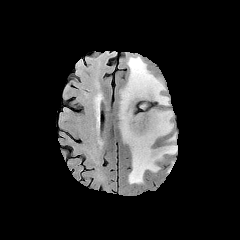
FLAIR MRI.
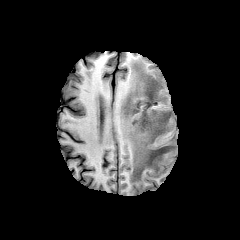
Same slice, T1-weighted MRI.
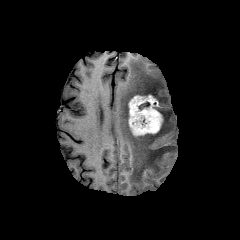
Post-contrast T1-weighted MRI of the same slice.
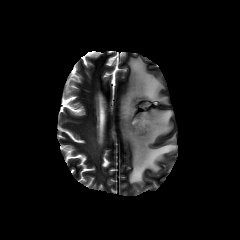
T2-weighted MR of the same slice.
Head
Segmented structures:
* non-enhancing tumor core: l=159, t=145, r=172, b=152; l=135, t=82, r=159, b=113; l=126, t=95, r=135, b=118; l=146, t=113, r=169, b=137; l=145, t=151, r=160, b=165
* edema: l=120, t=56, r=176, b=184
* enhancing tumor: l=128, t=95, r=163, b=135